FLAIR MRI.
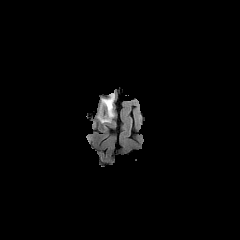
T1-weighted MRI.
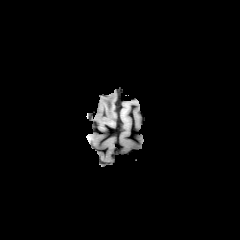
Post-contrast T1-weighted magnetic resonance.
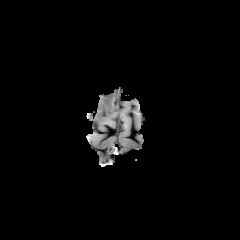
T2-weighted magnetic resonance.
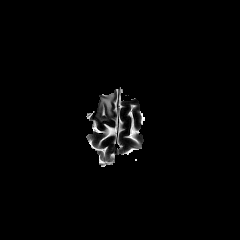
Brain
Annotated regions:
* edema: (x1=102, y1=94, x2=113, y2=117)